CT scan slice | Liver

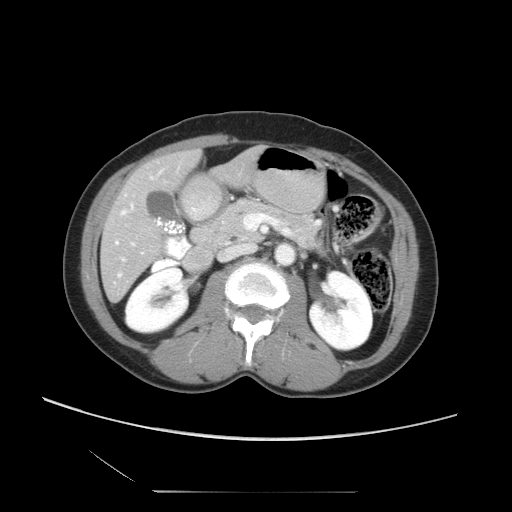 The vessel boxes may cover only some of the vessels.
{"hepatic_vessel": ["x1=115, y1=241, x2=118, y2=243", "x1=130, y1=242, x2=134, y2=245", "x1=124, y1=194, x2=125, y2=195", "x1=121, y1=257, x2=124, y2=260", "x1=141, y1=251, x2=143, y2=252", "x1=117, y1=272, x2=121, y2=276", "x1=149, y1=169, x2=162, y2=179", "x1=165, y1=241, x2=167, y2=248", "x1=120, y1=204, x2=132, y2=214"]}